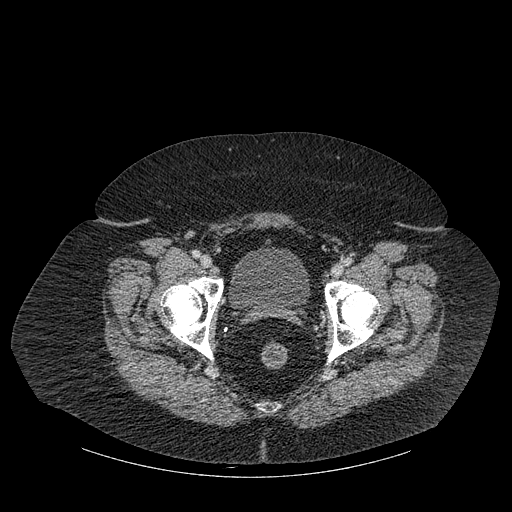 Pelvis. CT scan slice.
Bone: (257, 404, 279, 411), (160, 277, 223, 359), (325, 281, 379, 362).
Urinary bladder: (230, 245, 310, 322).